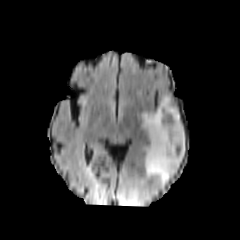
FLAIR MR.
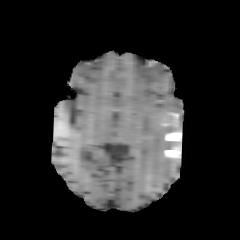
Same slice, T1-weighted MR image.
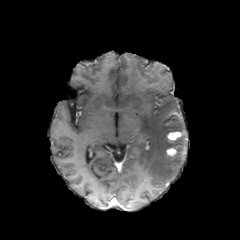
Post-contrast T1-weighted MR.
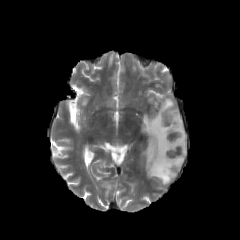
T2-weighted MR image of the same slice.
Brain
Non-enhancing tumor core: bounding box region(169, 147, 181, 157).
Edema: bounding box region(142, 95, 186, 187).
Enhancing tumor: bounding box region(167, 148, 177, 156); region(167, 132, 182, 140).